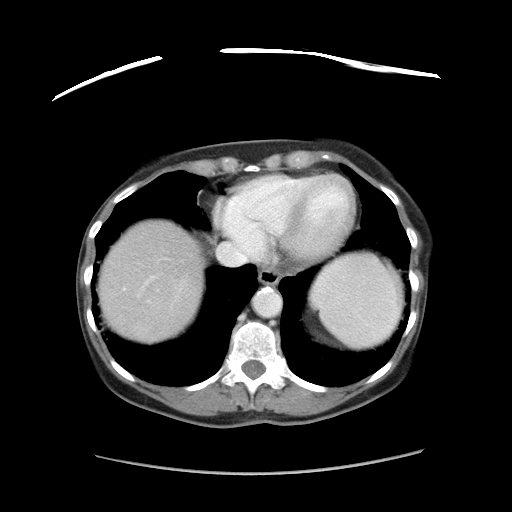

CT image
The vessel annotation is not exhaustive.
The hepatic vessel appears at [x1=218, y1=239, x2=243, y2=264].